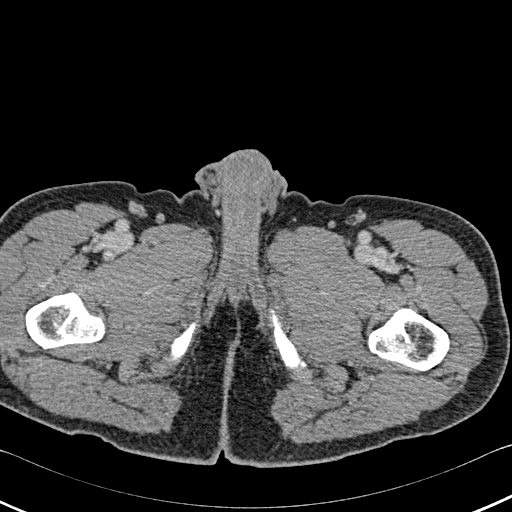

Computed tomography | Image size 512x512
4 bone regions appear at (x1=270, y1=310, x2=305, y2=368), (x1=369, y1=309, x2=448, y2=370), (x1=171, y1=322, x2=195, y2=360), (x1=26, y1=293, x2=104, y2=348).